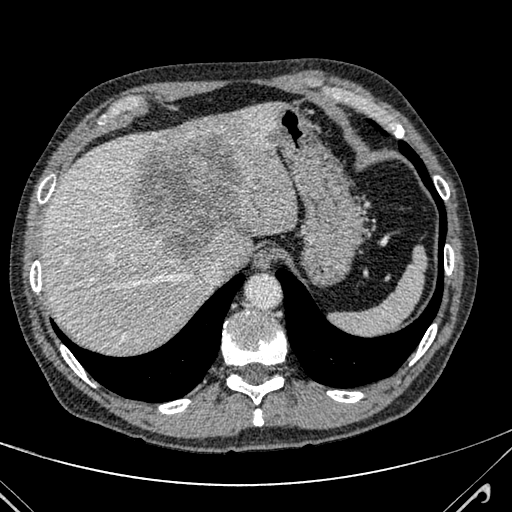 Abdomen; CT scan slice; 512x512
2 hepatic lesion regions are located at 269, 129, 274, 142; 132, 135, 250, 262. The liver is located at 43, 104, 297, 352.